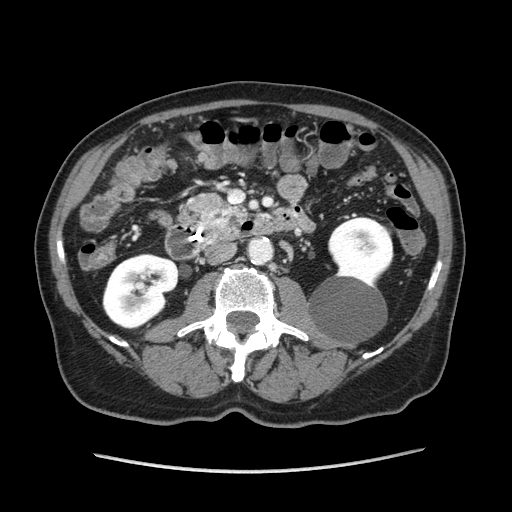 CT image.

Annotated regions:
- pancreatic tumor: 214, 213, 240, 237
- pancreas: 182, 194, 247, 240